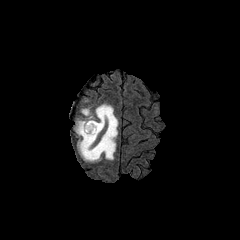
FLAIR magnetic resonance.
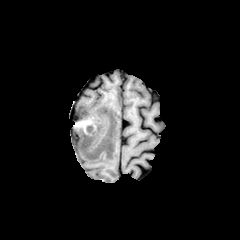
T1-weighted MR of the same slice.
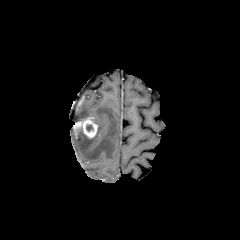
Post-contrast T1-weighted MR image.
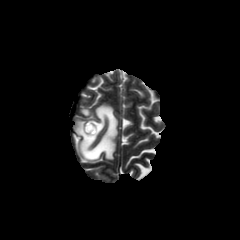
T2-weighted MR image.
Head
{
  "edema": [
    "73, 104, 117, 163"
  ],
  "enhancing_tumor": [
    "75, 118, 98, 138"
  ]
}